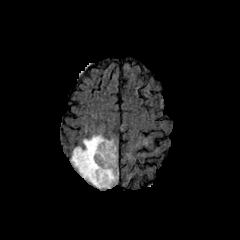
FLAIR MR image.
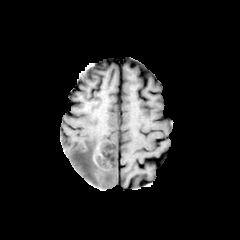
T1-weighted MR image of the same slice.
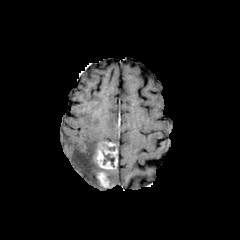
Post-contrast T1-weighted MR.
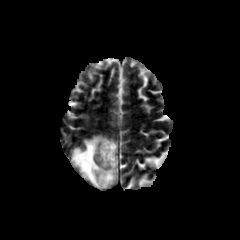
T2-weighted magnetic resonance of the same slice.
The edema is at 71,134,114,188. The enhancing tumor is at 95,140,117,188.